Slice index 58
FLAIR MR image.
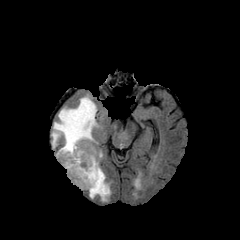
T1-weighted MR.
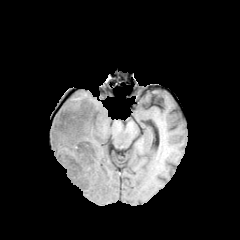
Post-contrast T1-weighted MR image.
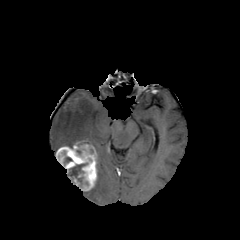
T2-weighted MRI.
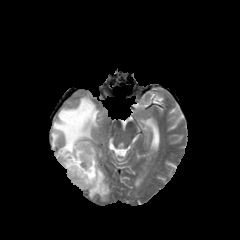
edema: {"x1": 88, "y1": 150, "x2": 111, "y2": 201}, {"x1": 51, "y1": 95, "x2": 100, "y2": 148} | enhancing tumor: {"x1": 55, "y1": 141, "x2": 97, "y2": 190} | non-enhancing tumor core: {"x1": 69, "y1": 164, "x2": 85, "y2": 177}